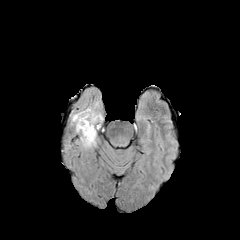
FLAIR MR image.
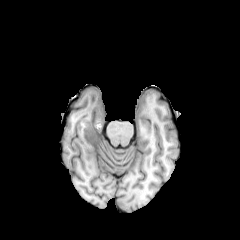
T1-weighted MRI.
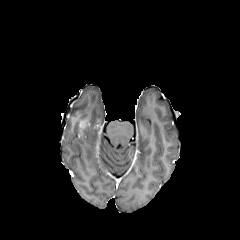
Post-contrast T1-weighted magnetic resonance.
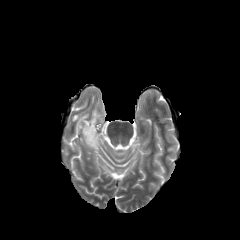
T2-weighted MRI.
non-enhancing tumor core: [82, 120, 95, 132] | edema: [70, 100, 103, 149] | enhancing tumor: [78, 120, 89, 129]